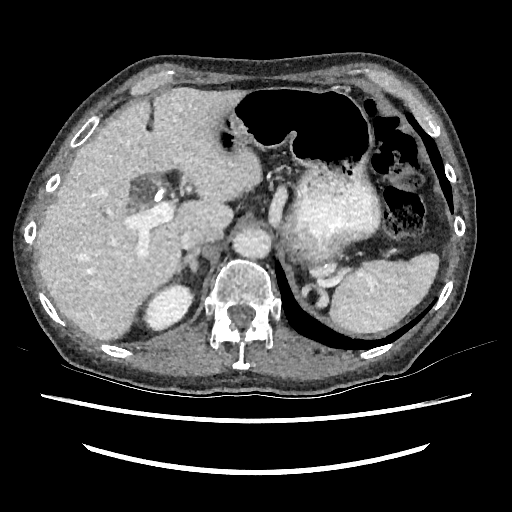 Computed tomography | Abdomen

Annotated regions:
- liver: [x1=36, y1=89, x2=260, y2=339]
- kidney: [x1=147, y1=286, x2=191, y2=329]